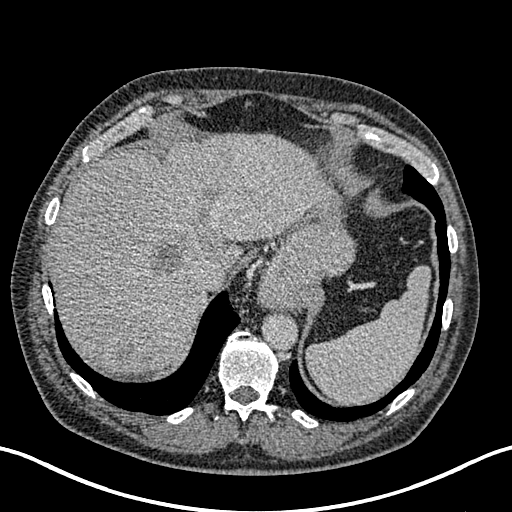 CT image | Liver
The liver is at bbox=[51, 132, 331, 373]. 6 liver lesion regions are located at bbox=[196, 236, 214, 254]; bbox=[208, 187, 218, 198]; bbox=[114, 343, 133, 363]; bbox=[192, 203, 210, 224]; bbox=[149, 239, 194, 276]; bbox=[172, 288, 196, 300].